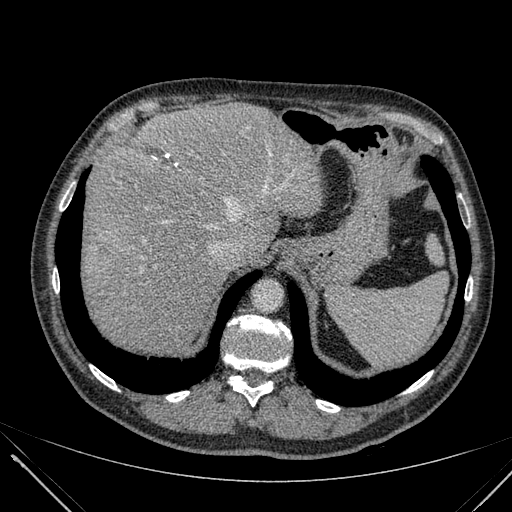 512x512, Abdomen, CT image
2 hepatic lesion regions are located at (x1=142, y1=144, x2=174, y2=164), (x1=100, y1=243, x2=108, y2=250). The liver lies within (x1=82, y1=103, x2=323, y2=354).